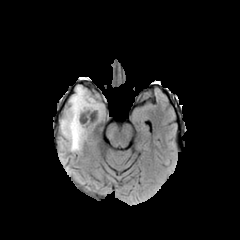
FLAIR MRI.
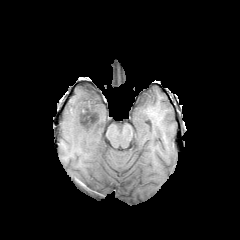
T1-weighted magnetic resonance.
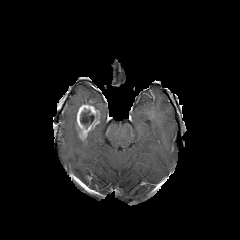
Post-contrast T1-weighted magnetic resonance of the same slice.
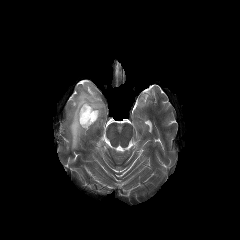
T2-weighted MR image.
{
  "edema": [
    "left=60, top=87, right=93, bottom=151"
  ],
  "enhancing_tumor": [
    "left=76, top=102, right=95, bottom=138"
  ],
  "non-enhancing_tumor_core": [
    "left=80, top=98, right=99, bottom=127"
  ]
}